CT, 512x512, Abdomen
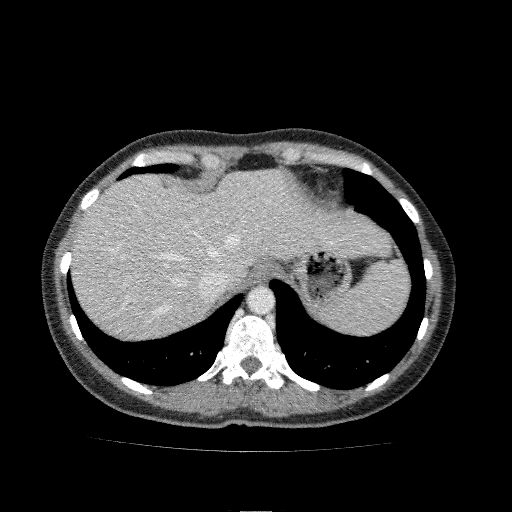
- liver: [x1=72, y1=169, x2=389, y2=338]